FLAIR magnetic resonance.
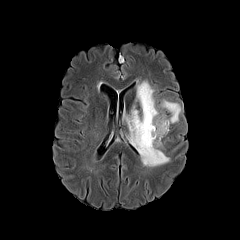
T1-weighted MR image.
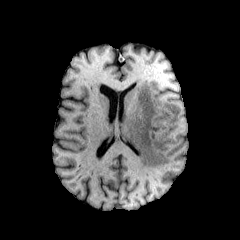
Post-contrast T1-weighted MR image.
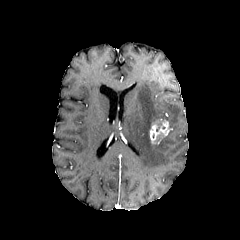
T2-weighted MRI.
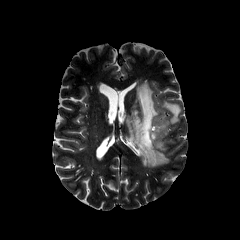
Brain
Segmented structures:
- non-enhancing tumor core: 153:134:168:148, 152:105:172:123
- edema: 124:81:169:167, 159:99:180:123
- enhancing tumor: 150:118:172:144